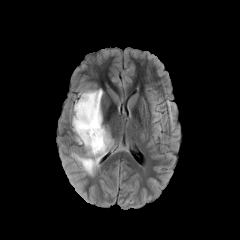
FLAIR MR.
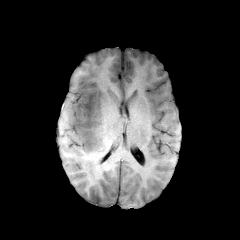
T1-weighted MR of the same slice.
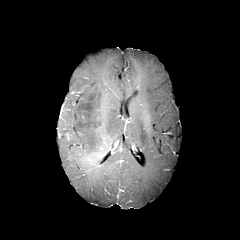
Post-contrast T1-weighted MR.
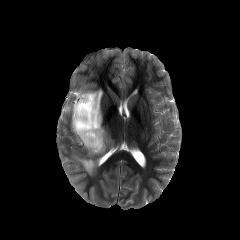
T2-weighted MR image.
240x240 px | Head
Annotated regions:
• non-enhancing tumor core: (85, 100, 93, 117)
• edema: (71, 87, 112, 174)